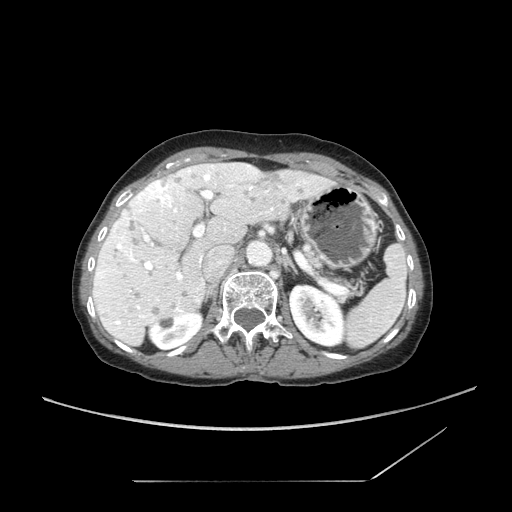 Computed tomography

{
  "pancreas": [
    "bbox(307, 254, 344, 291)"
  ]
}